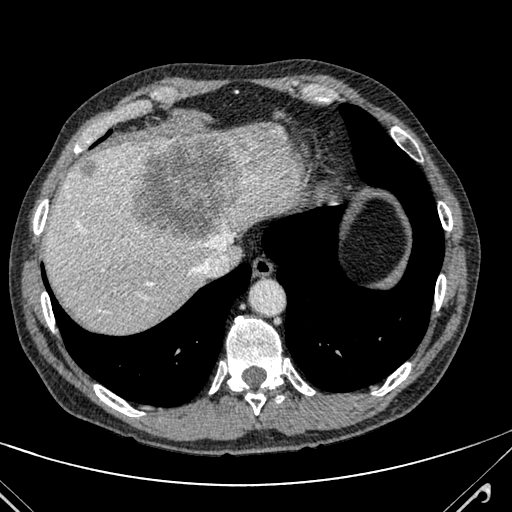 Liver, 512x512 px, Computed tomography
liver_lesion:
  - (80, 161, 93, 177)
  - (133, 137, 243, 243)
liver:
  - (45, 123, 298, 332)